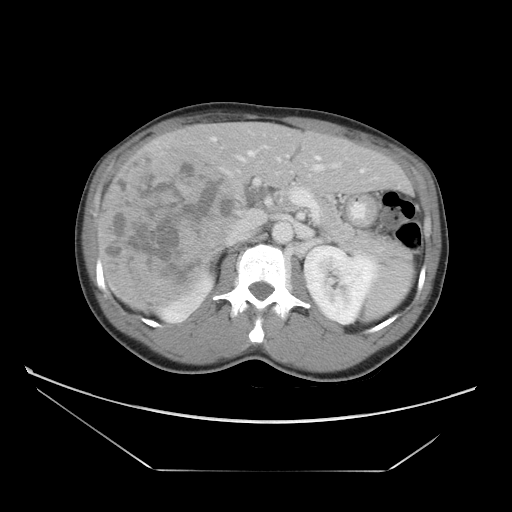
Abdomen, CT image
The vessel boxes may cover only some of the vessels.
The liver tumor is bounded by <box>98,143,242,309</box>. 4 hepatic vessel regions appear at <box>236,155,246,161</box>, <box>316,157,320,159</box>, <box>314,165,321,168</box>, <box>247,150,255,156</box>.